Slice index 97 | CT slice | Thorax | Field of view 400 mm wide, 2.50 mm slice spacing
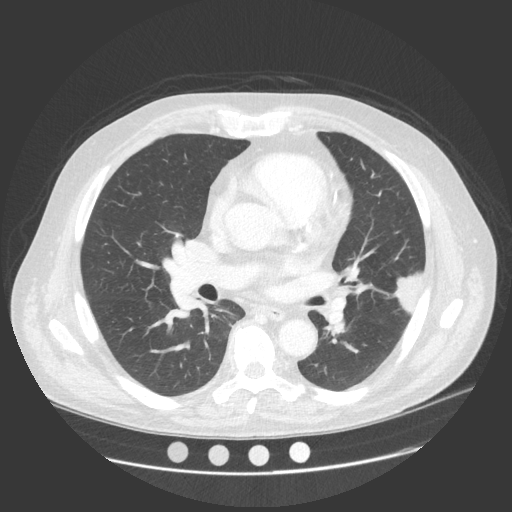

lung tumor: (left=394, top=271, right=423, bottom=315)